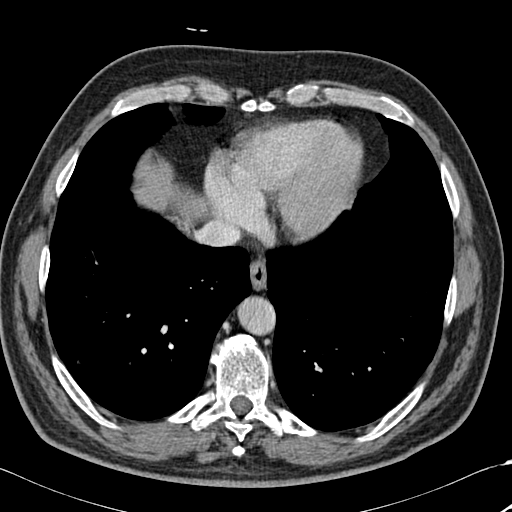 CT slice

Annotated regions:
- bone: (left=444, top=280, right=456, bottom=321), (left=56, top=155, right=76, bottom=194), (left=360, top=96, right=405, bottom=119), (left=39, top=247, right=49, bottom=287), (left=112, top=86, right=182, bottom=114), (left=169, top=335, right=315, bottom=440), (left=233, top=446, right=243, bottom=455), (left=53, top=357, right=113, bottom=427), (left=243, top=100, right=270, bottom=110), (left=360, top=386, right=422, bottom=440), (left=441, top=165, right=458, bottom=215)
- liver: (left=187, top=202, right=205, bottom=222), (left=136, top=170, right=174, bottom=204)
- lung: (left=266, top=113, right=453, bottom=431), (left=45, top=103, right=251, bottom=420), (left=181, top=103, right=225, bottom=126)